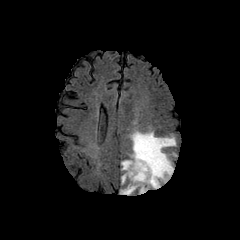
FLAIR MRI.
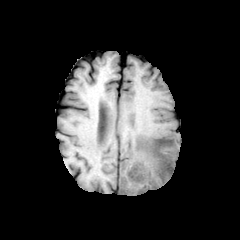
Same slice, T1-weighted MR image.
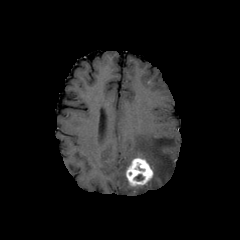
Post-contrast T1-weighted MR image.
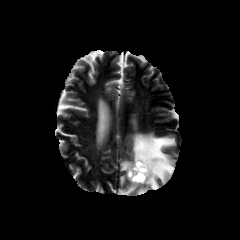
T2-weighted MR of the same slice.
Enhancing tumor = (125, 154, 154, 192).
Edema = (120, 174, 127, 185), (119, 185, 132, 194), (120, 159, 130, 170), (129, 130, 176, 194).